FLAIR MR image.
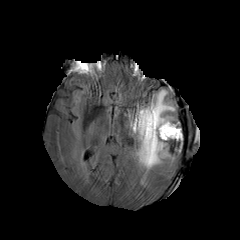
T1-weighted MR.
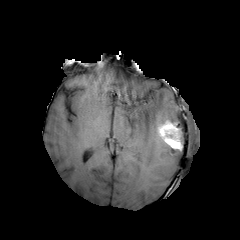
Post-contrast T1-weighted MR.
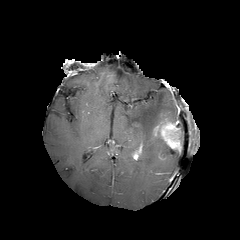
T2-weighted MR image.
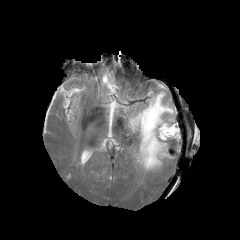
Head
enhancing tumor: (154,122,179,147) | edema: (177,123,182,151), (128,89,177,172)